240x240 px
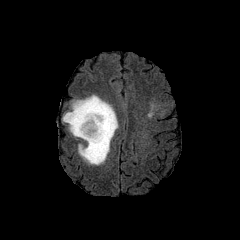
FLAIR magnetic resonance.
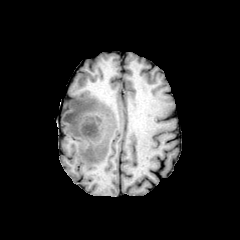
T1-weighted MRI.
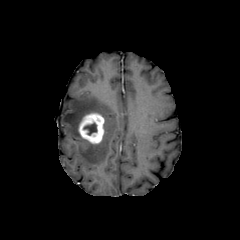
Same slice, post-contrast T1-weighted magnetic resonance.
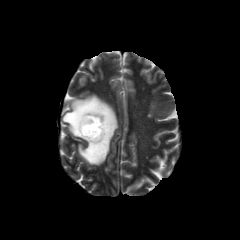
Same slice, T2-weighted magnetic resonance.
Non-enhancing tumor core = x1=84, y1=123, x2=96, y2=134.
Enhancing tumor = x1=78, y1=112, x2=104, y2=143.
Edema = x1=62, y1=94, x2=118, y2=166.